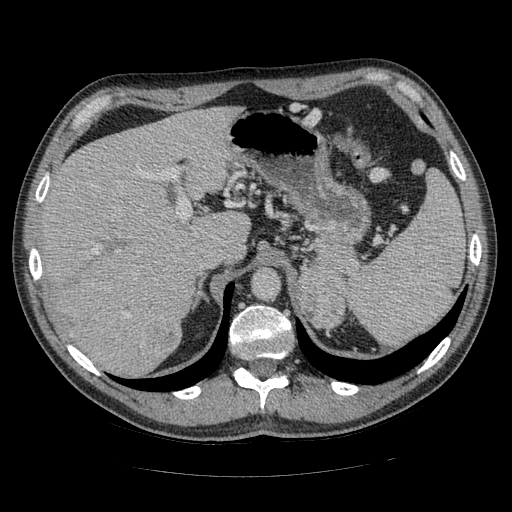
CT scan slice. Image size 512x512. The pancreatic tumor is located at (left=300, top=268, right=346, bottom=327). 2 pancreas regions are bounded by (left=297, top=272, right=308, bottom=320), (left=302, top=235, right=357, bottom=280).